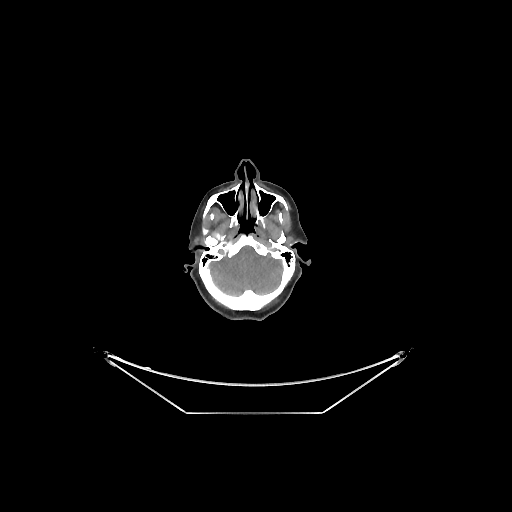
Brain. 512x512. CT slice.

brain: {"x1": 209, "y1": 245, "x2": 283, "y2": 296}